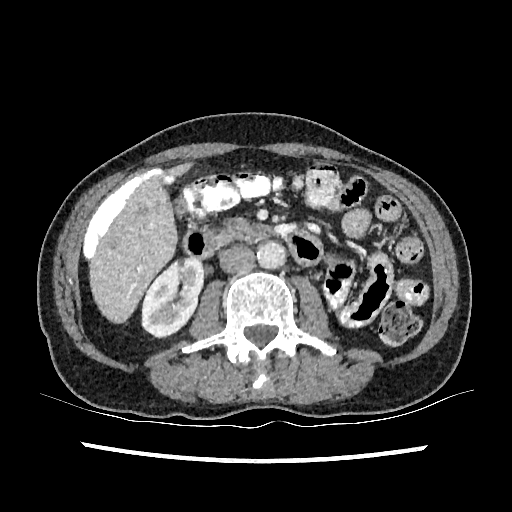

CT slice
kidney:
  - (142,259,203,336)
liver_lesion:
  - (135,206,147,214)
  - (153,200,160,213)
liver:
  - (90,163,192,321)